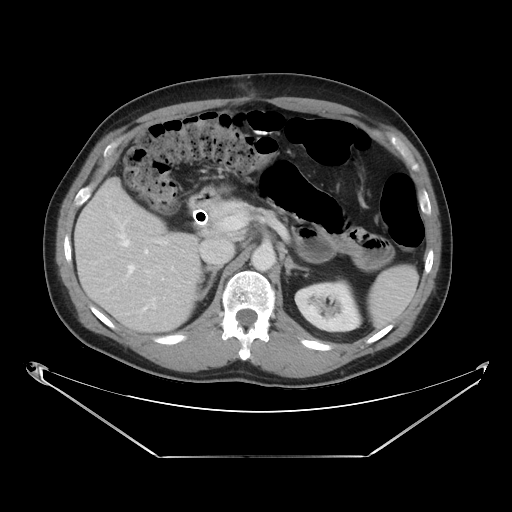

512x512; Abdomen; CT slice
The pancreatic tumor appears at 211, 201, 249, 214. The pancreas lies within 201, 199, 267, 235.